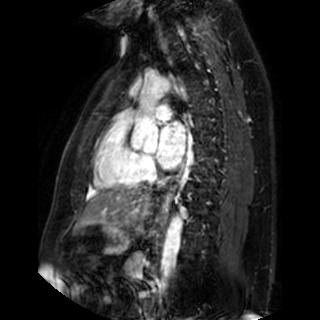 Cardiac; MR
Left atrium at [156,121,185,169].